Slice 35 of 68, CT scan slice

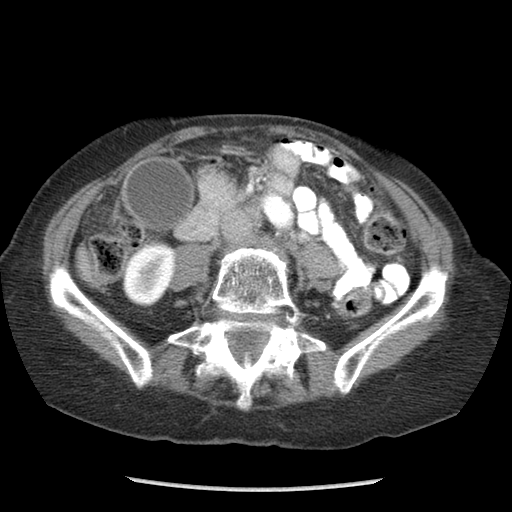

pancreas:
  - [x1=204, y1=168, x2=231, y2=205]